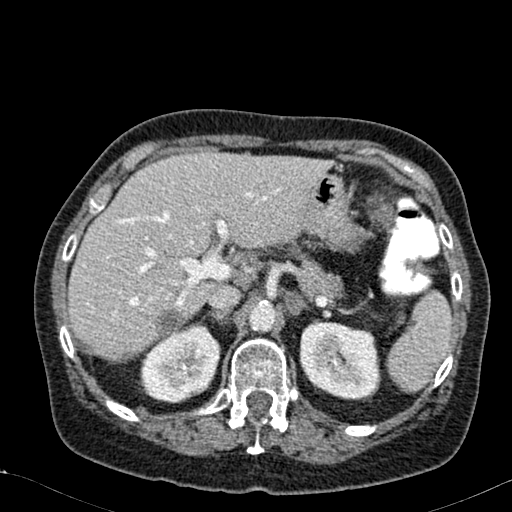

CT image, 512x512

<segmentation>
  <kidney>box(300, 322, 379, 398); box(141, 325, 219, 402)</kidney>
  <focal_liver_lesion>box(157, 310, 181, 334)</focal_liver_lesion>
  <liver>box(69, 153, 333, 357)</liver>
</segmentation>